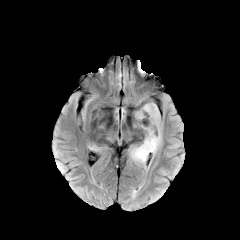
FLAIR magnetic resonance.
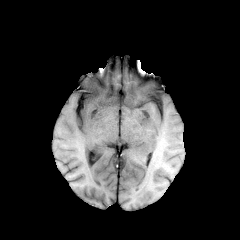
T1-weighted MRI.
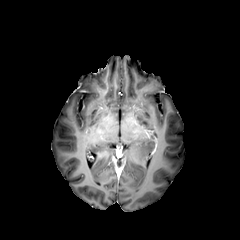
Post-contrast T1-weighted MRI.
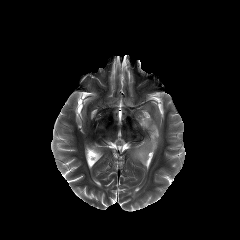
T2-weighted magnetic resonance.
Brain. Image size 240x240.
The non-enhancing tumor core appears at bbox=[142, 125, 152, 137]. 2 edema regions are located at bbox=[130, 103, 161, 166]; bbox=[136, 112, 145, 119].